Medial temporal lobe; MRI; Image width 36 mm; Image size 36x40 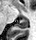
Annotated regions:
- posterior hippocampus: <bbox>15, 19, 28, 28</bbox>
- anterior hippocampus: <bbox>23, 18, 27, 18</bbox>